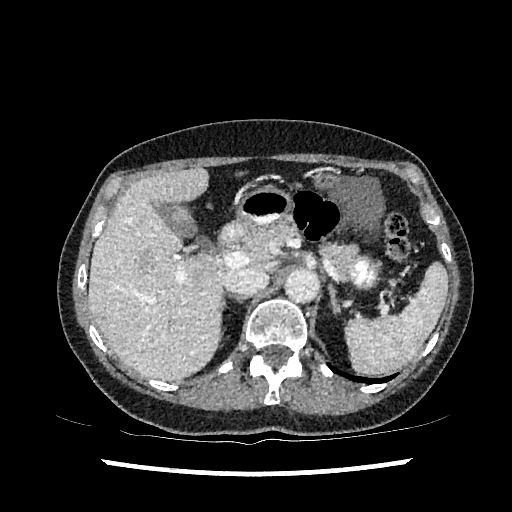

CT

Annotated regions:
* hepatic lesion: x1=140 y1=250 x2=153 y2=272, x1=95 y1=313 x2=106 y2=319
* liver: x1=176 y1=208 x2=189 y2=219, x1=89 y1=167 x2=222 y2=379